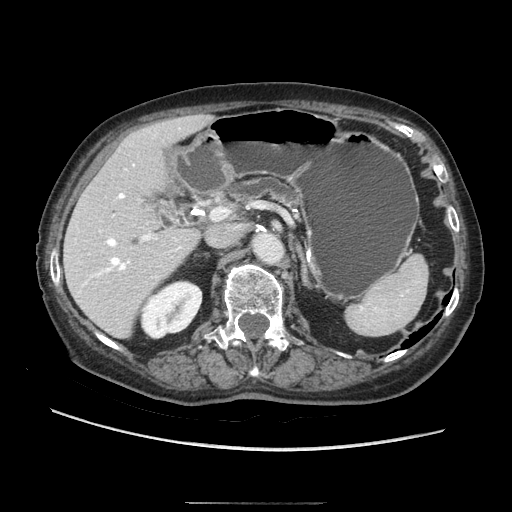 CT scan slice

Pancreas — <bbox>225, 178, 299, 206</bbox>.